FLAIR MRI.
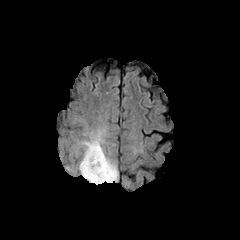
T1-weighted MR.
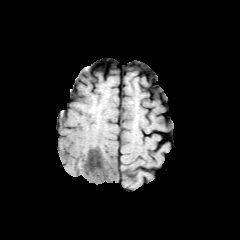
Post-contrast T1-weighted MR.
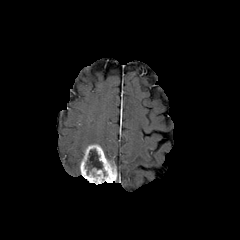
T2-weighted MRI.
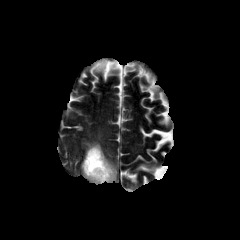
240x240 px
{
  "edema": [
    "x1=65, y1=119, x2=118, y2=182"
  ],
  "enhancing_tumor": [
    "x1=80, y1=144, x2=117, y2=183"
  ],
  "non-enhancing_tumor_core": [
    "x1=85, y1=150, x2=103, y2=174"
  ]
}